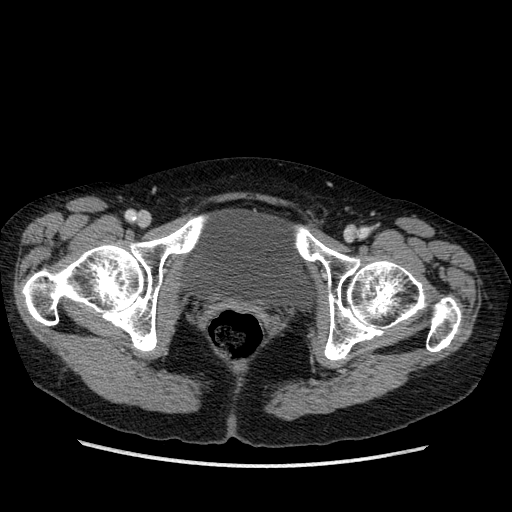

Lower abdomen. Image size 512x512. Computed tomography.

The urinary bladder appears at box(179, 208, 318, 319).